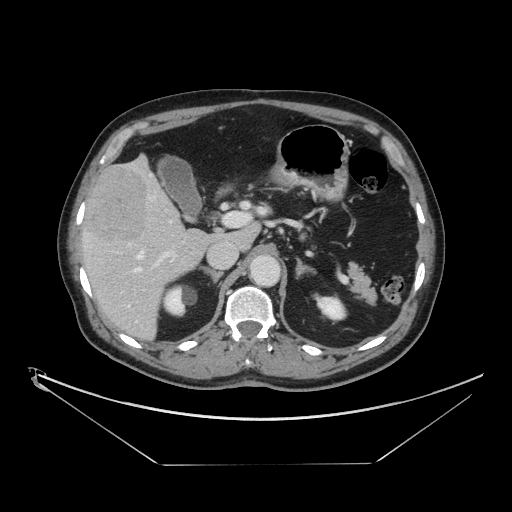 Abdomen, CT image
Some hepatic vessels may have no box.
<segmentation>
  <liver_tumor>84 165 149 243</liver_tumor>
  <hepatic_vessel>129 244 130 245, 126 305 129 307, 135 267 140 271, 149 196 155 199, 170 220 171 222, 160 251 175 261, 137 251 143 258</hepatic_vessel>
</segmentation>